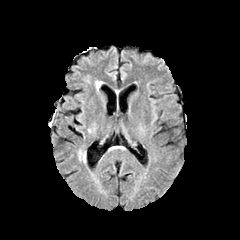
FLAIR magnetic resonance.
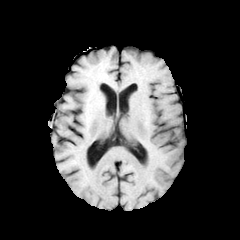
T1-weighted magnetic resonance.
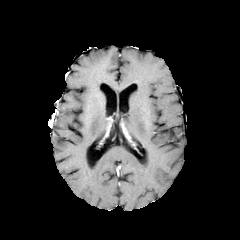
Post-contrast T1-weighted magnetic resonance of the same slice.
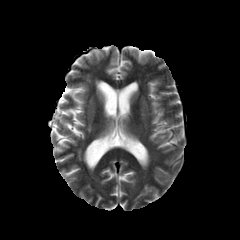
T2-weighted MR image.
The edema is bounded by <bbox>78, 98, 84, 122</bbox>.